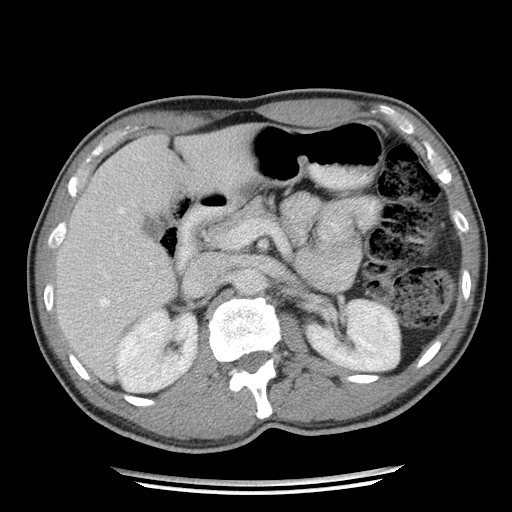 CT scan slice; Abdomen
Pancreas = (x1=255, y1=260, x2=263, y2=282), (x1=210, y1=198, x2=269, y2=242).